CT slice 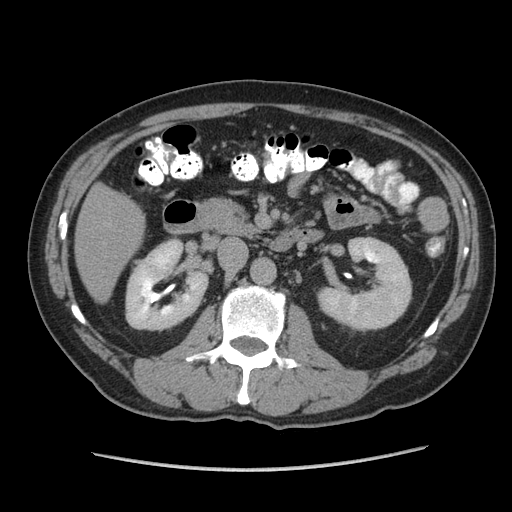 pancreas: (left=201, top=199, right=257, bottom=237)